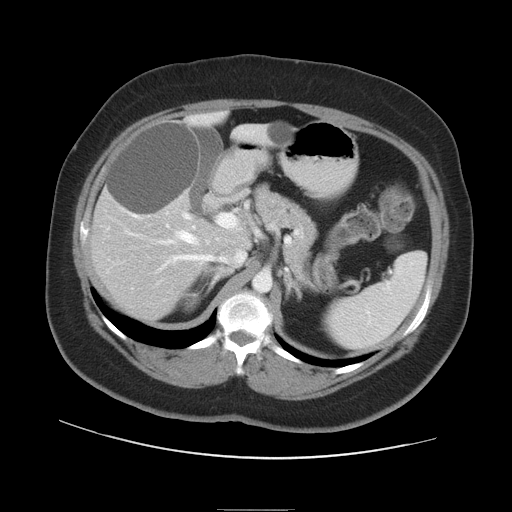

Computed tomography

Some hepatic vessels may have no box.
5 hepatic vessel regions are located at x1=173, y1=255, x2=211, y2=260; x1=177, y1=231, x2=196, y2=243; x1=165, y1=240, x2=171, y2=242; x1=184, y1=214, x2=189, y2=218; x1=217, y1=214, x2=236, y2=227.